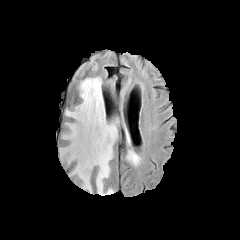
FLAIR MRI.
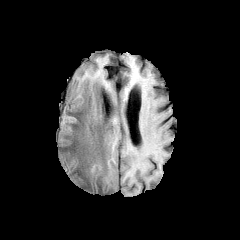
T1-weighted MR image.
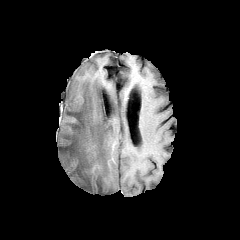
Post-contrast T1-weighted MRI of the same slice.
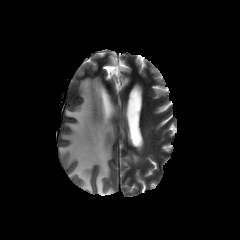
Same slice, T2-weighted MRI.
Head.
Segmented structures:
* non-enhancing tumor core: [86, 143, 95, 157]
* edema: [64, 77, 117, 195], [125, 150, 136, 161]